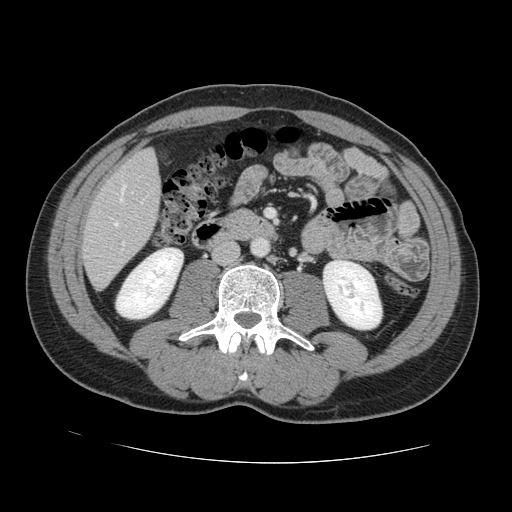 CT scan slice, Abdomen
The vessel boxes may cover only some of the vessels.
Hepatic vessel: <bbox>119, 181, 126, 201</bbox>, <bbox>109, 272, 111, 274</bbox>, <bbox>114, 222, 117, 225</bbox>, <bbox>122, 242, 124, 244</bbox>, <bbox>140, 199, 144, 203</bbox>.